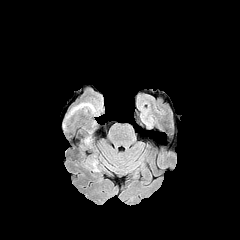
FLAIR MR.
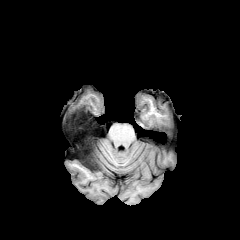
T1-weighted magnetic resonance.
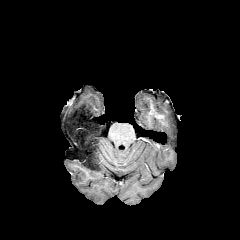
Post-contrast T1-weighted magnetic resonance of the same slice.
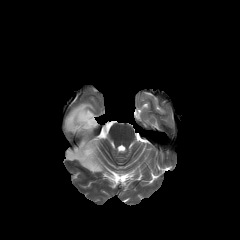
T2-weighted magnetic resonance.
3 edema regions are located at 69:102:98:114, 92:156:103:171, 66:115:89:130. 2 non-enhancing tumor core regions are bounded by 75:137:98:169, 69:106:95:128.